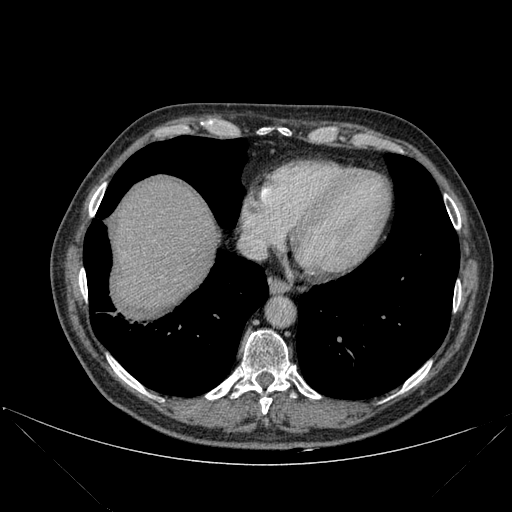
512x512 px. Liver. CT slice.
8 bone regions appear at (x1=260, y1=397, x2=271, y2=413), (x1=89, y1=183, x2=105, y2=216), (x1=444, y1=194, x2=460, y2=228), (x1=107, y1=357, x2=146, y2=393), (x1=453, y1=281, x2=460, y2=311), (x1=79, y1=268, x2=87, y2=298), (x1=205, y1=330, x2=320, y2=399), (x1=400, y1=363, x2=431, y2=392). The liver appears at (x1=108, y1=181, x2=221, y2=314). 2 lung regions are located at (x1=297, y1=153, x2=459, y2=399), (x1=83, y1=136, x2=268, y2=396).